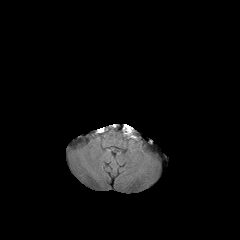
FLAIR MR.
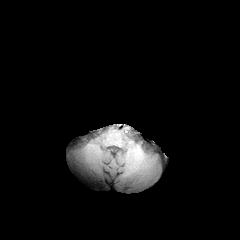
T1-weighted MR.
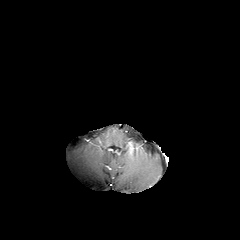
Post-contrast T1-weighted magnetic resonance.
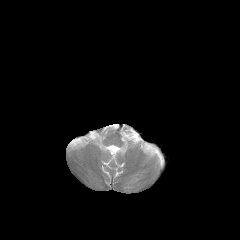
T2-weighted MR image of the same slice.
edema:
  - x1=122, y1=131, x2=133, y2=141